Field of view 440x440 mm; Slice 71/161; Abdomen; CT image
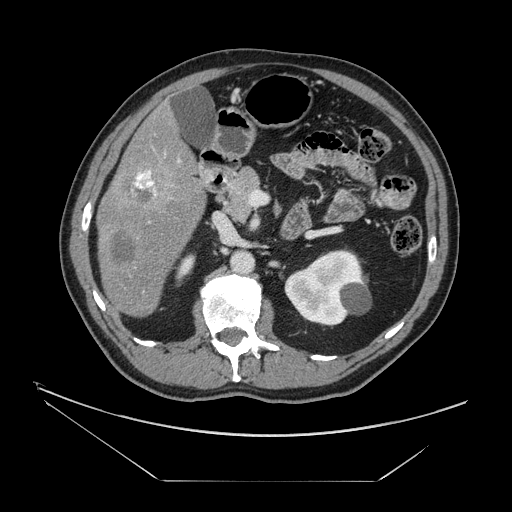
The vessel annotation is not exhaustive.
liver tumor: 124 170 158 204, 113 236 138 265